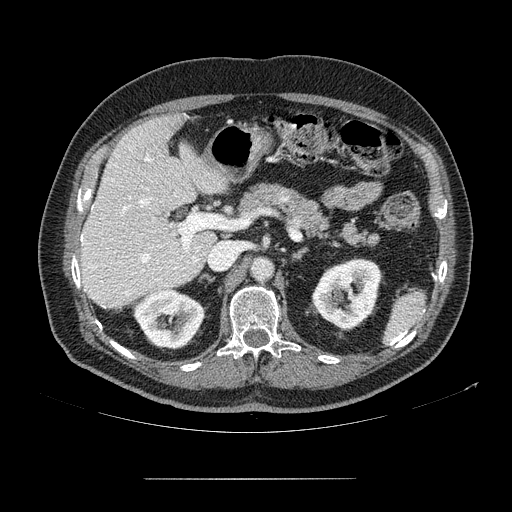 Computed tomography. Segmented structures:
• pancreas: bbox=[236, 182, 378, 249]